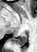

MRI slice.
{
  "posterior_hippocampus": [
    "[x1=10, y1=33, x2=26, y2=44]"
  ]
}